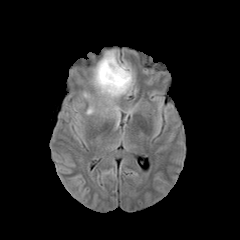
FLAIR MR image.
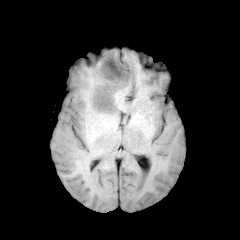
T1-weighted magnetic resonance of the same slice.
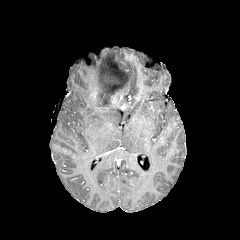
Post-contrast T1-weighted MR.
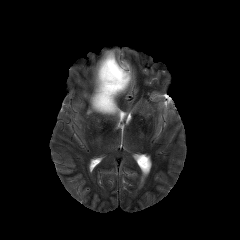
T2-weighted MR.
Enhancing tumor = <box>111,93,117,106</box>.
Edema = <box>82,49,135,127</box>.
Non-enhancing tumor core = <box>93,61,124,110</box>.